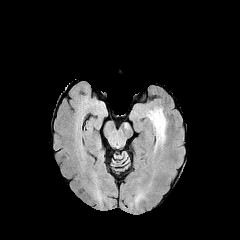
FLAIR MR image.
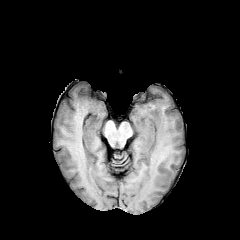
T1-weighted MR of the same slice.
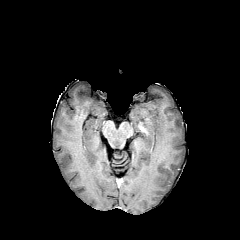
Post-contrast T1-weighted MR image.
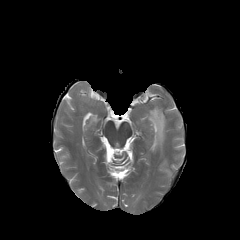
T2-weighted MR image of the same slice.
Brain
Edema = [144, 106, 167, 150].